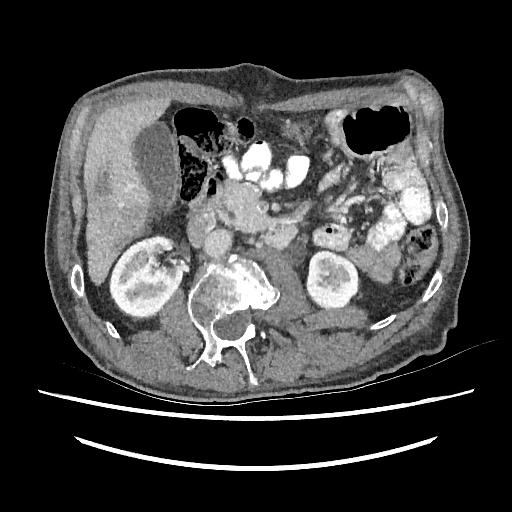

CT slice; Liver
Liver = [84,97,170,285].
Kidney = [110,237,185,316], [307,251,357,307].
Liver lesion = [93,161,144,252].